Slice 56/155. Head. 240x240.
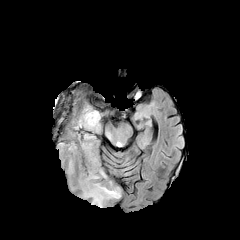
FLAIR MRI.
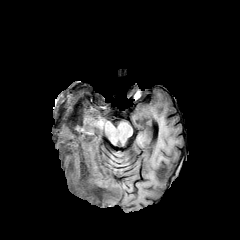
T1-weighted magnetic resonance.
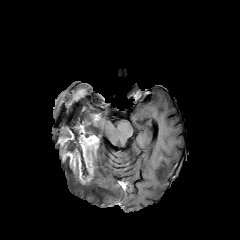
Post-contrast T1-weighted MRI of the same slice.
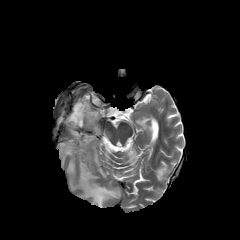
T2-weighted MRI.
Non-enhancing tumor core = x1=58, y1=108, x2=89, y2=176.
Enhancing tumor = x1=91, y1=113, x2=99, y2=122; x1=75, y1=122, x2=99, y2=184; x1=60, y1=141, x2=74, y2=172.
Edema = x1=80, y1=104, x2=101, y2=133; x1=66, y1=149, x2=121, y2=207.